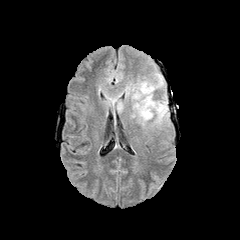
FLAIR MR image.
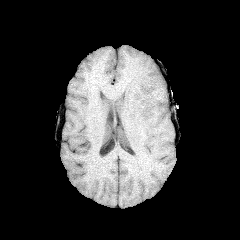
Same slice, T1-weighted MR.
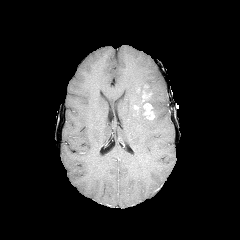
Post-contrast T1-weighted MR image.
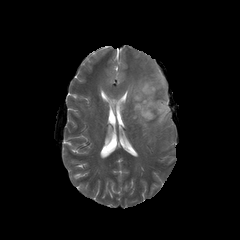
T2-weighted magnetic resonance of the same slice.
240x240; Head
{
  "enhancing_tumor": [
    "[x1=143, y1=104, x2=153, y2=118]"
  ],
  "edema": [
    "[x1=132, y1=108, x2=148, y2=127]",
    "[x1=105, y1=67, x2=168, y2=127]"
  ],
  "non-enhancing_tumor_core": [
    "[x1=134, y1=85, x2=155, y2=120]"
  ]
}